512x512 px. Abdomen. CT scan slice. 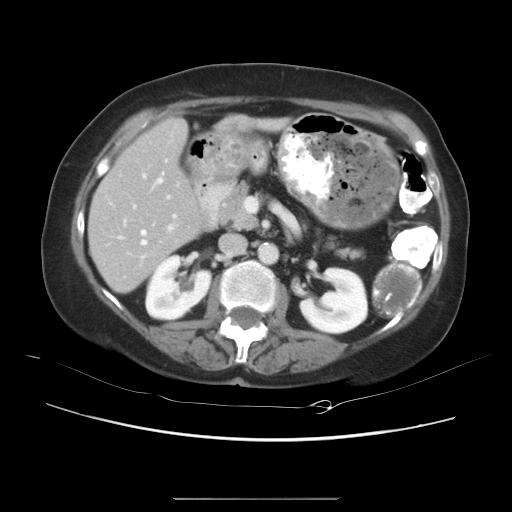 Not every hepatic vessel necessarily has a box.
Findings:
- hepatic vessel (largest 15 of 16): box(106, 196, 113, 205); box(173, 215, 176, 220); box(166, 196, 169, 197); box(140, 255, 145, 265); box(123, 219, 126, 226); box(142, 174, 146, 178); box(165, 160, 166, 161); box(167, 222, 174, 232); box(150, 173, 163, 191); box(177, 183, 177, 186); box(118, 236, 123, 238); box(169, 135, 173, 142); box(133, 205, 135, 209); box(153, 223, 154, 225); box(141, 230, 146, 244)